Head
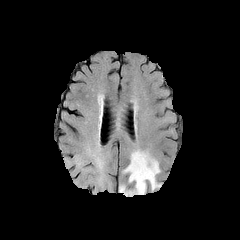
FLAIR MR.
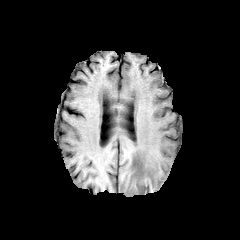
T1-weighted magnetic resonance.
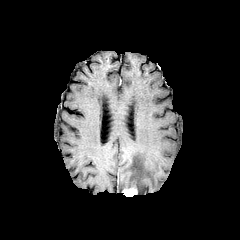
Same slice, post-contrast T1-weighted MR.
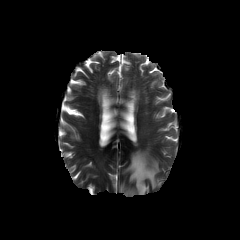
Same slice, T2-weighted MR.
The enhancing tumor is at [122,188,137,196]. The edema is at [124,151,161,194].